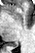
MR image | 35x53 px | Hippocampus
* posterior hippocampus: box(8, 42, 18, 46)